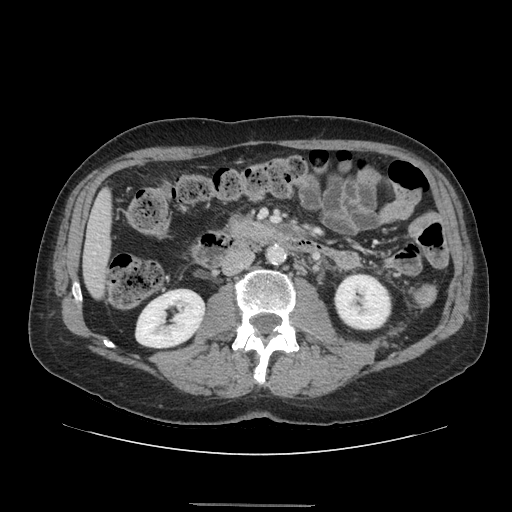
CT slice; Abdomen

<segmentation>
  <pancreas><bbox>230, 219, 264, 235</bbox></pancreas>
</segmentation>